512x512 px; CT; Thorax

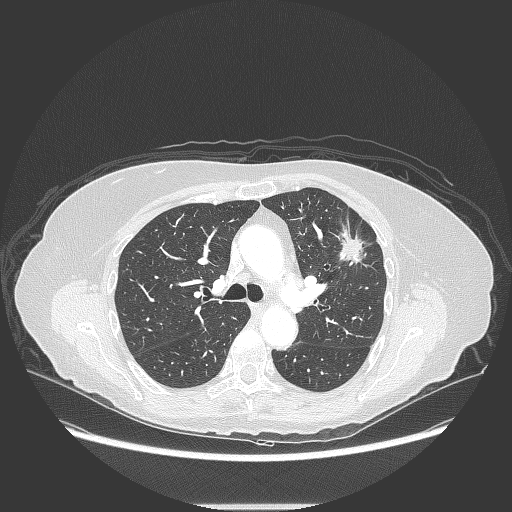
The lung tumor is bounded by [x1=336, y1=216, x2=374, y2=267].